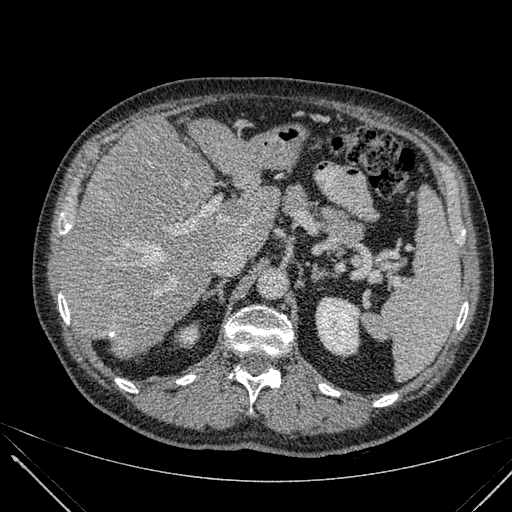
CT | Liver
kidney: x1=316, y1=298, x2=358, y2=354; x1=181, y1=329, x2=196, y2=341 | liver: x1=62, y1=121, x2=279, y2=357; x1=189, y1=118, x2=270, y2=188